Field of view 240x240 mm; Brain
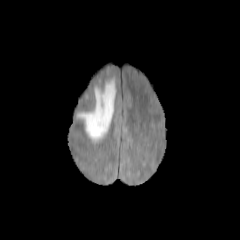
FLAIR MR image.
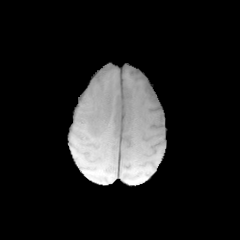
Same slice, T1-weighted MRI.
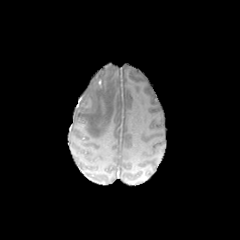
Post-contrast T1-weighted MRI of the same slice.
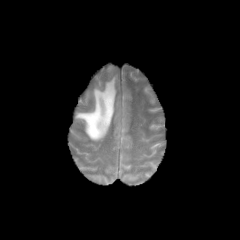
T2-weighted magnetic resonance.
The edema lies within (76, 77, 116, 142).